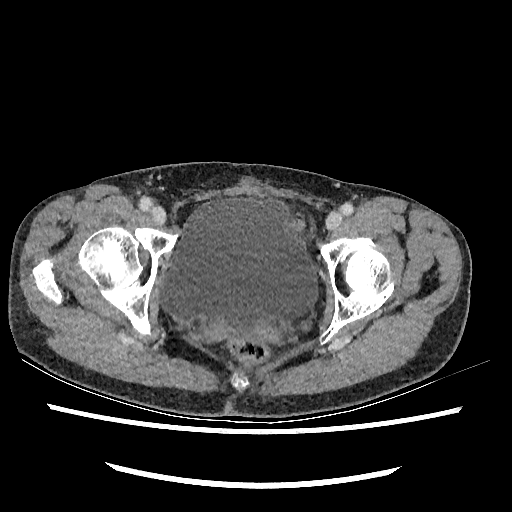 Image size 512x512 | CT
Urinary bladder: rect(159, 195, 317, 337).